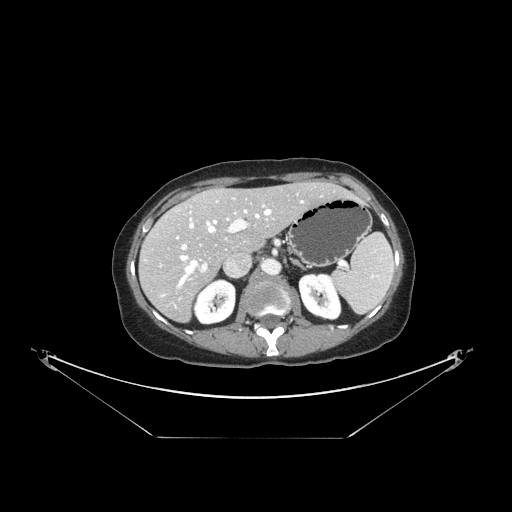 Computed tomography. 512x512 px.

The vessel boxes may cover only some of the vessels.
Segmented structures:
- hepatic vessel: (left=266, top=210, right=269, bottom=213), (left=202, top=265, right=205, bottom=269), (left=182, top=245, right=185, bottom=248), (left=256, top=215, right=258, bottom=217), (left=230, top=220, right=246, bottom=231), (left=207, top=222, right=213, bottom=231), (left=214, top=221, right=215, bottom=222), (left=190, top=224, right=192, bottom=226)